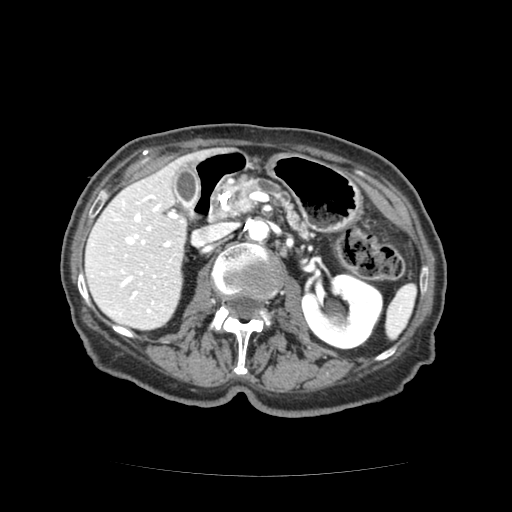 Abdomen, CT image
<segmentation>
  <pancreas>x1=217, y1=178, x2=311, y2=238</pancreas>
</segmentation>